Image size 512x512. Abdomen. CT.
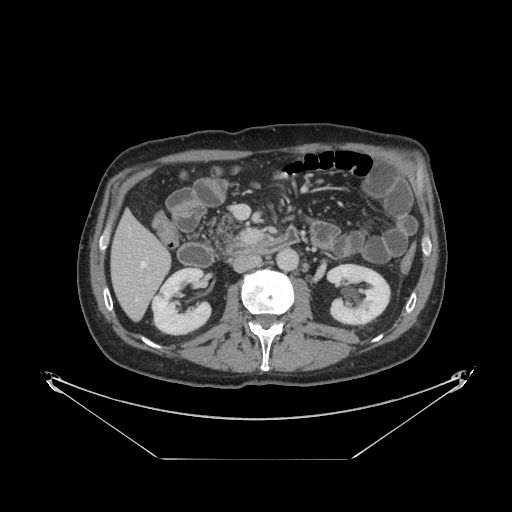
Pancreas — [202,210,251,259].
Pancreatic tumor — [236,227,265,244].